Slice 119 of 155.
FLAIR magnetic resonance.
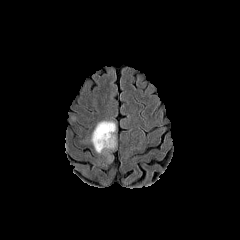
T1-weighted magnetic resonance.
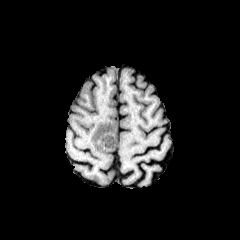
Post-contrast T1-weighted MR.
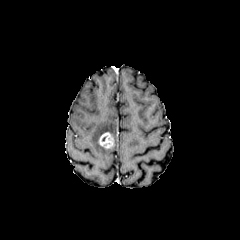
T2-weighted magnetic resonance.
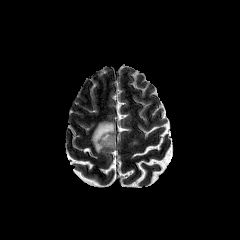
Enhancing tumor = region(98, 132, 114, 149).
Edema = region(91, 121, 115, 152).